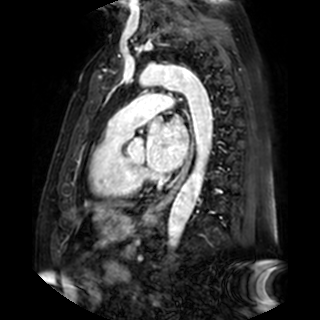

MRI slice
{"left_atrium": ["[146,117,188,172]"]}